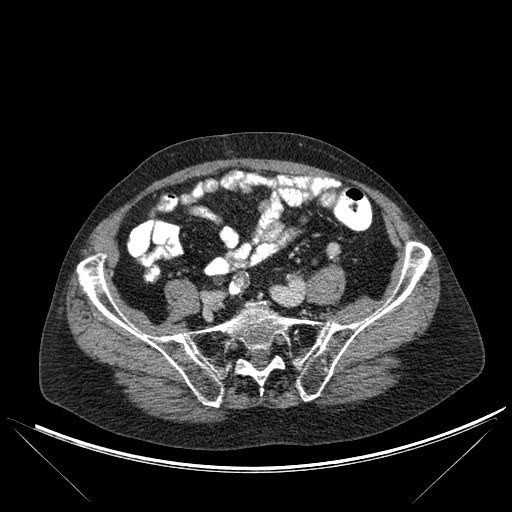 CT image | 512x512 px

{
  "bone": [
    "box(235, 356, 284, 392)",
    "box(77, 242, 431, 406)"
  ]
}